FLAIR MR image.
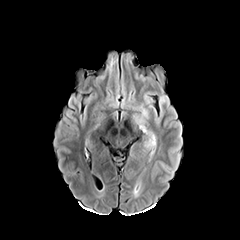
T1-weighted MR image.
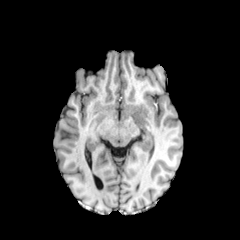
Post-contrast T1-weighted MRI.
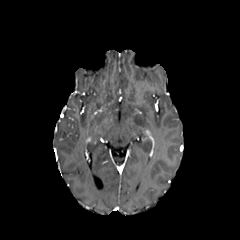
T2-weighted MR.
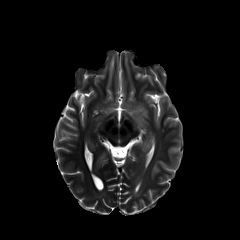
Head.
<segmentation>
  <edema>(x1=143, y1=93, x2=159, y2=124), (x1=142, y1=138, x2=151, y2=154), (x1=121, y1=80, x2=149, y2=131)</edema>
</segmentation>